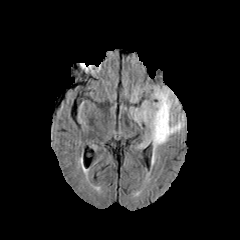
FLAIR MR.
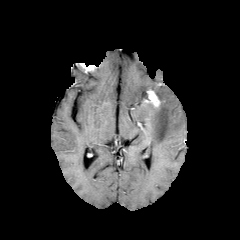
Same slice, T1-weighted MRI.
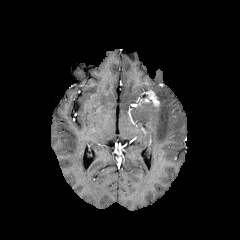
Post-contrast T1-weighted magnetic resonance.
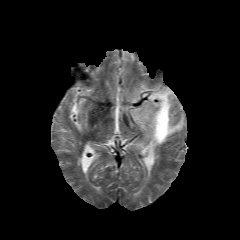
T2-weighted MR.
240x240 | Brain
Annotated regions:
* enhancing tumor: (145,90,160,108)
* edema: (130,85,184,146)